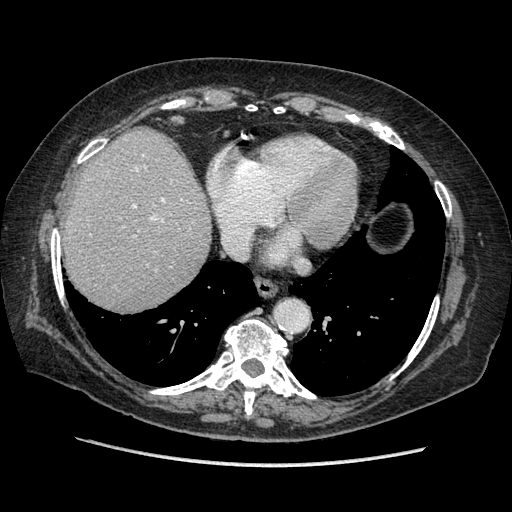 Image size 512x512. Liver. Computed tomography.
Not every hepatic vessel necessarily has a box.
2 hepatic vessel regions are bounded by 133:205:135:207, 150:216:162:220.